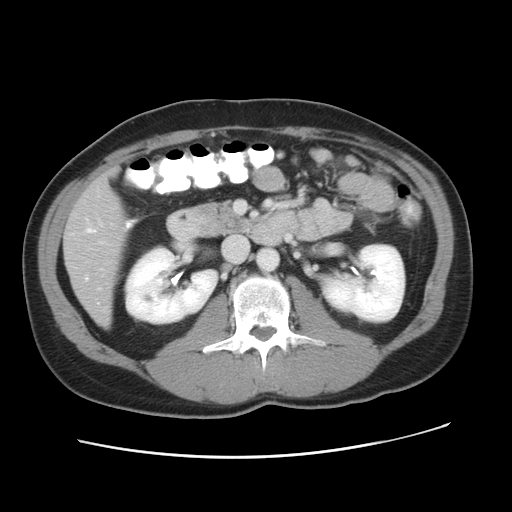
Computed tomography
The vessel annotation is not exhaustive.
Annotated regions:
• hepatic vessel: x1=98 y1=287 x2=100 y2=289, x1=86 y1=219 x2=95 y2=232, x1=99 y1=241 x2=103 y2=242, x1=85 y1=276 x2=87 y2=279